FLAIR MR.
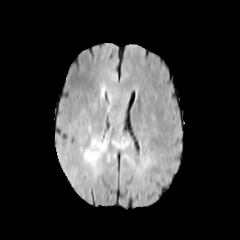
T1-weighted MR image.
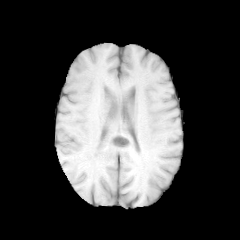
Post-contrast T1-weighted MR.
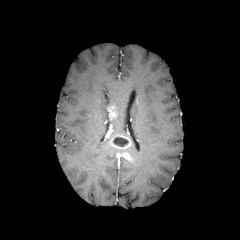
T2-weighted MR.
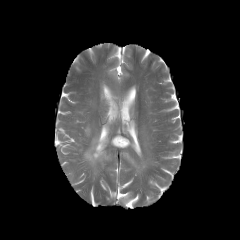
Head
Enhancing tumor = region(110, 135, 131, 149); region(122, 152, 131, 160); region(106, 102, 118, 120).
Edema = region(83, 137, 107, 166).
Non-enhancing tumor core = region(113, 137, 128, 146).